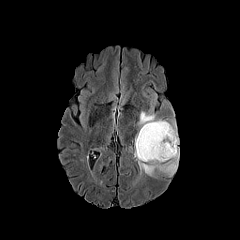
FLAIR MRI.
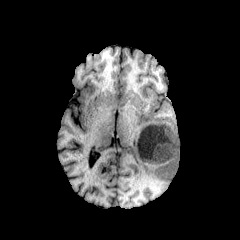
Same slice, T1-weighted MR.
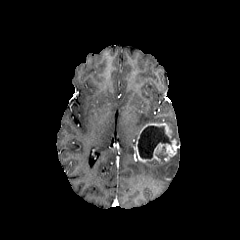
Post-contrast T1-weighted magnetic resonance.
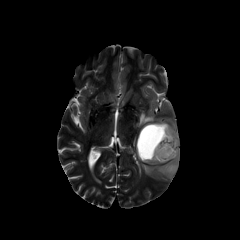
T2-weighted magnetic resonance of the same slice.
240x240 px; Head
• edema: bbox(138, 149, 178, 177); bbox(135, 98, 178, 145)
• enhancing tumor: bbox(136, 123, 176, 162)
• non-enhancing tumor core: bbox(137, 126, 171, 159)